Slice 69/155. Head.
FLAIR MR.
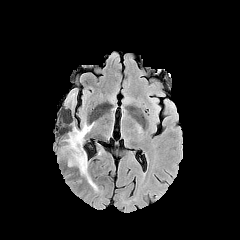
T1-weighted magnetic resonance.
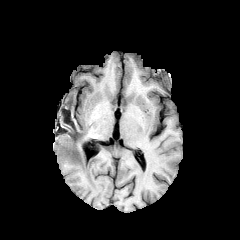
Post-contrast T1-weighted MRI.
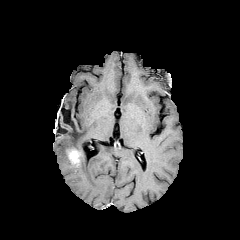
T2-weighted MR.
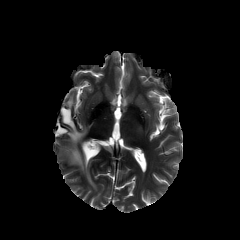
Enhancing tumor — (68,148,81,165).
Edema — (66,92,74,104), (60,119,97,190).